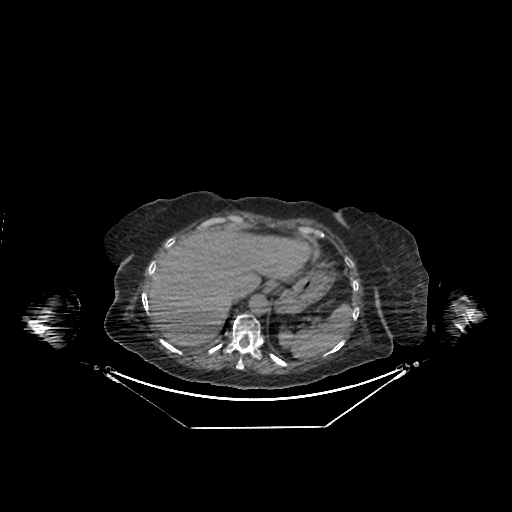 CT scan slice
The liver is at 148,225,315,350.